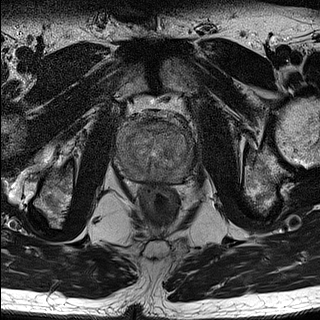
T2-weighted magnetic resonance.
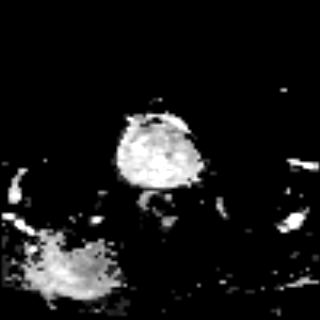
ADC MR.
Pelvis
Prostate transition zone = region(126, 112, 186, 169).
Prostate peripheral zone = region(115, 112, 198, 182).